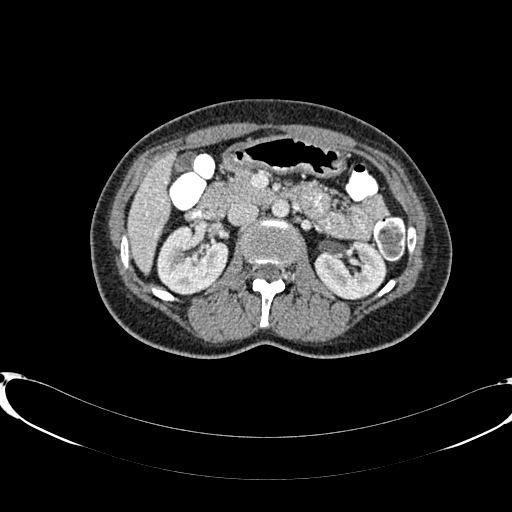
CT slice; Liver; 512x512
* kidney: box=[316, 243, 384, 298]; box=[158, 227, 226, 293]
* liver: box=[127, 152, 176, 271]